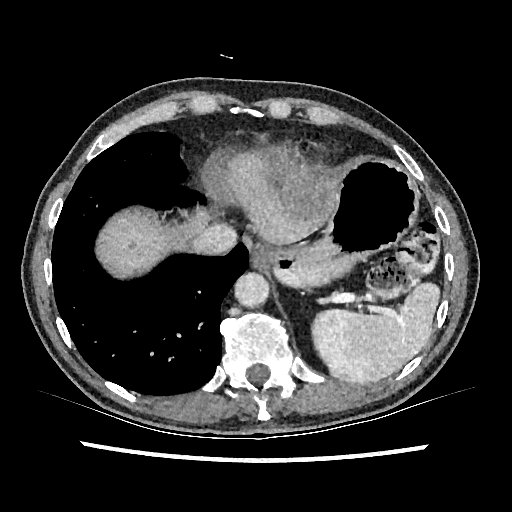

CT image. Abdomen.
liver:
  - (x1=97, y1=212, x2=208, y2=273)
  - (x1=226, y1=151, x2=337, y2=243)
liver_lesion:
  - (x1=127, y1=239, x2=137, y2=250)
  - (x1=259, y1=167, x2=265, y2=177)
  - (x1=275, y1=177, x2=338, y2=224)